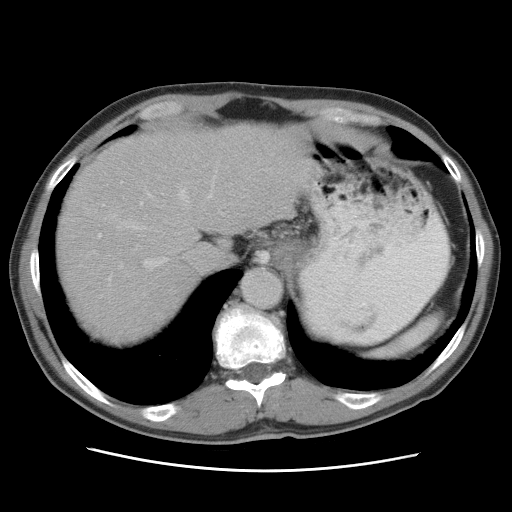 Liver | CT slice
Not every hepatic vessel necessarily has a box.
{
  "hepatic_vessel": [
    "region(135, 246, 137, 249)",
    "region(117, 221, 144, 229)",
    "region(140, 203, 142, 204)",
    "region(146, 193, 150, 197)",
    "region(144, 189, 145, 191)",
    "region(207, 178, 214, 198)",
    "region(118, 265, 122, 268)",
    "region(178, 186, 186, 202)",
    "region(158, 177, 159, 179)",
    "region(108, 276, 111, 284)",
    "region(143, 257, 166, 269)",
    "region(98, 234, 101, 237)",
    "region(93, 251, 95, 253)",
    "region(200, 245, 227, 267)",
    "region(109, 215, 114, 218)"
  ]
}